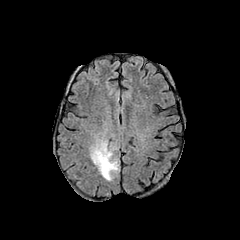
FLAIR MR.
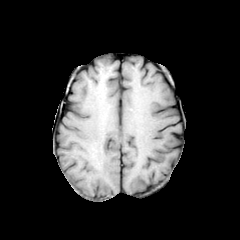
T1-weighted MRI.
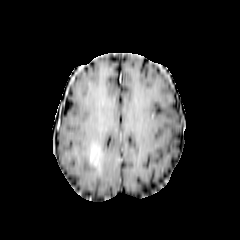
Post-contrast T1-weighted MR of the same slice.
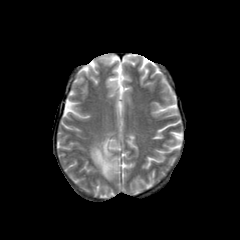
T2-weighted MR of the same slice.
Image size 240x240
The edema appears at x1=91, y1=136, x2=119, y2=181. The non-enhancing tumor core is located at x1=98, y1=150, x2=104, y2=170. The enhancing tumor is located at x1=91, y1=146, x2=102, y2=165.